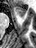

MR; 36x48
<segmentation>
  <anterior_hippocampus>box(16, 7, 25, 16)</anterior_hippocampus>
</segmentation>